240x240; Image width 240 mm
FLAIR MRI.
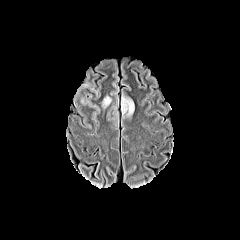
T1-weighted MR image.
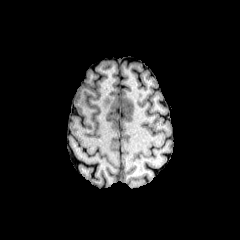
Post-contrast T1-weighted MRI.
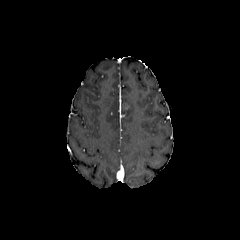
T2-weighted MR.
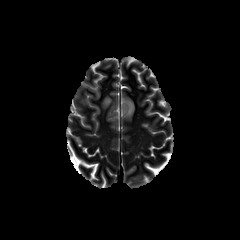
Non-enhancing tumor core: bounding box x1=121 y1=101 x2=131 y2=114.
Edema: bounding box x1=102 y1=96 x2=111 y2=108, x1=121 y1=94 x2=135 y2=118.